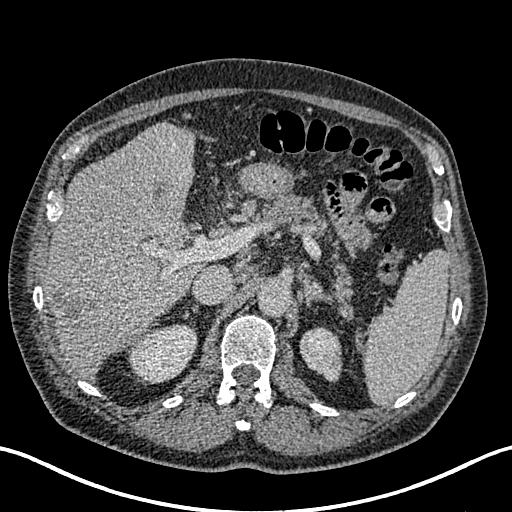
CT slice. Abdomen.

2 kidney regions are bounded by 300,328,339,379; 131,326,196,382. The liver lies within 45,124,201,378. 3 hepatic lesion regions are bounded by 152,180,172,200; 51,284,95,324; 166,233,181,243.